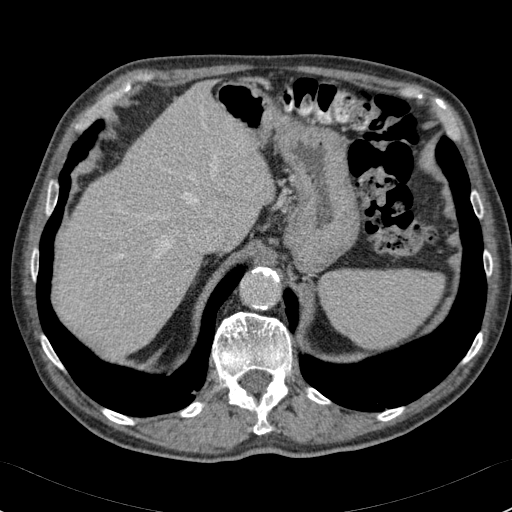
CT scan slice
The liver is bounded by x1=62 y1=81 x2=272 y2=356.